Computed tomography | Slice 408 of 908 | Abdomen
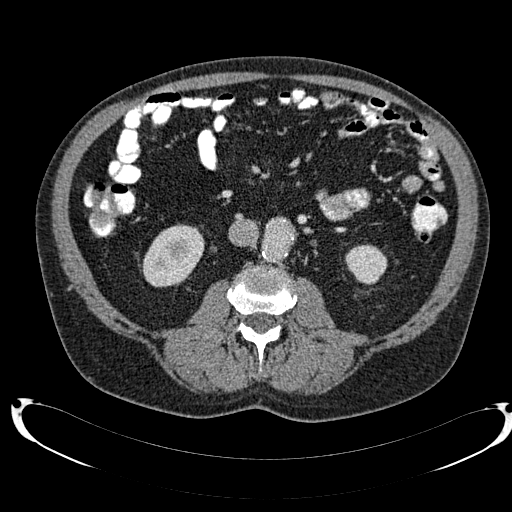
2 kidney regions are located at rect(143, 224, 204, 286); rect(345, 245, 386, 284).